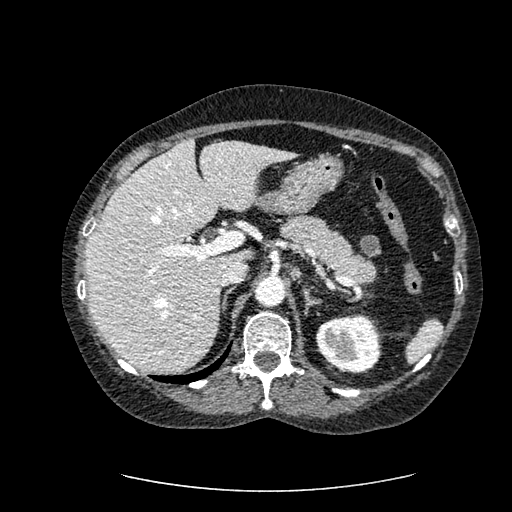
CT scan slice; 512x512
{"kidney": ["rect(317, 316, 379, 372)"], "liver": ["rect(85, 139, 299, 371)"]}